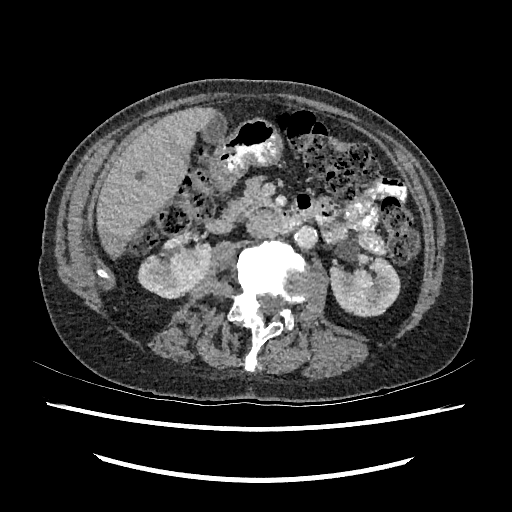 512x512 px, CT, Abdomen
2 kidney regions are bounded by box=[139, 244, 211, 298]; box=[330, 255, 399, 316]. The focal liver lesion lies within box=[109, 235, 126, 249]. The liver is located at box=[98, 107, 215, 257].